CT slice, Slice index 103, Field of view 403 mm wide, 1.50 mm slice spacing, Liver

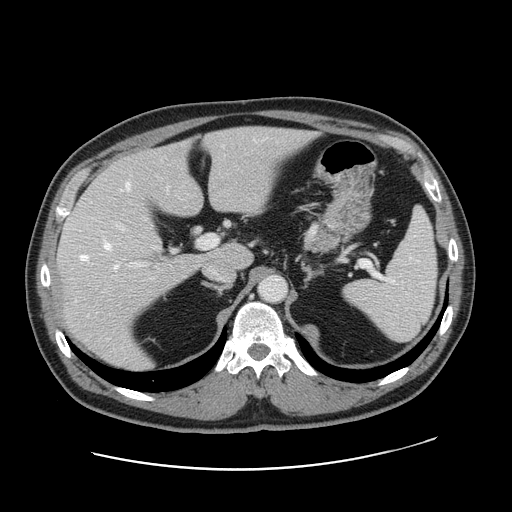
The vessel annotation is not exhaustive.
Hepatic vessel at bbox(204, 133, 212, 141); bbox(154, 246, 161, 249); bbox(117, 223, 124, 229); bbox(210, 175, 215, 204); bbox(167, 185, 167, 190); bbox(184, 142, 186, 144); bbox(120, 189, 123, 190); bbox(171, 248, 176, 251); bbox(105, 242, 110, 249); bbox(114, 264, 117, 269); bbox(254, 139, 255, 141); bbox(127, 262, 147, 266); bbox(125, 182, 129, 189); bbox(80, 254, 87, 259); bbox(143, 217, 146, 218).